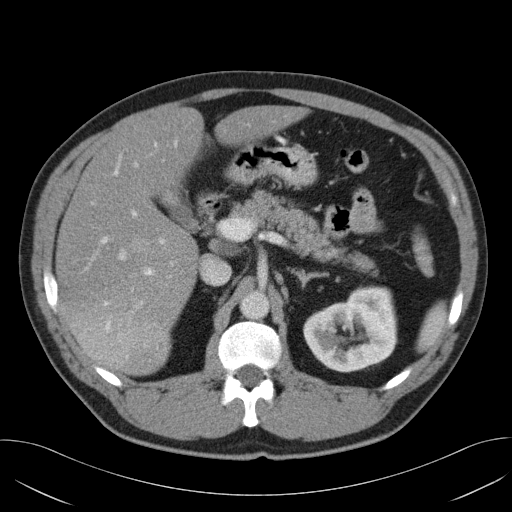

CT scan slice. 512x512.
Annotated regions:
* pancreas: region(229, 189, 378, 276)